Image size 512x512; Computed tomography; Slice 26 of 49

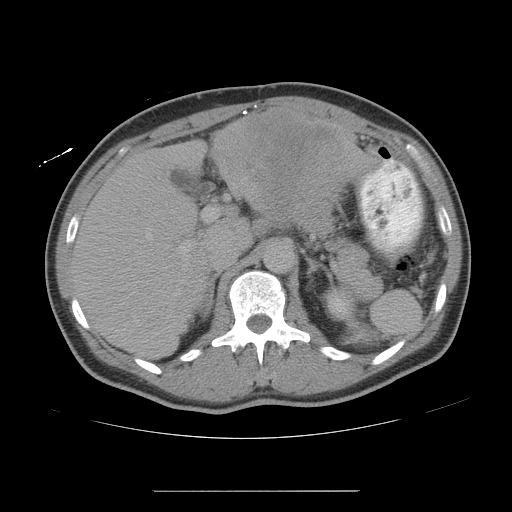 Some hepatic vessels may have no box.
Hepatic vessel at (183,265,185,270), (136,289,138,294), (203,208,209,220), (166,245,168,247), (146,228,151,240), (179,240,196,260), (178,280,183,282).
Liver tumor at (213,109,379,228).